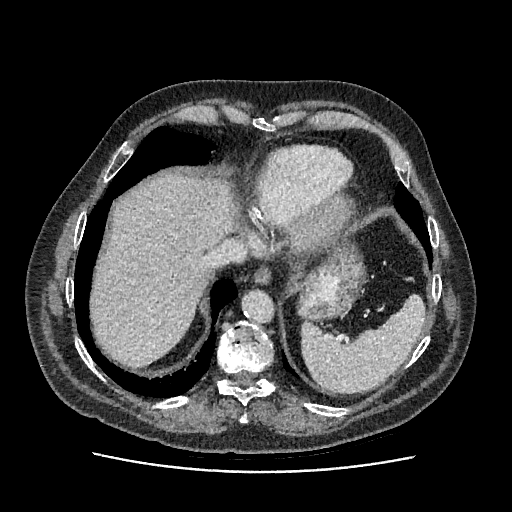 CT image
<segmentation>
  <liver>left=90, top=176, right=239, bottom=366</liver>
</segmentation>